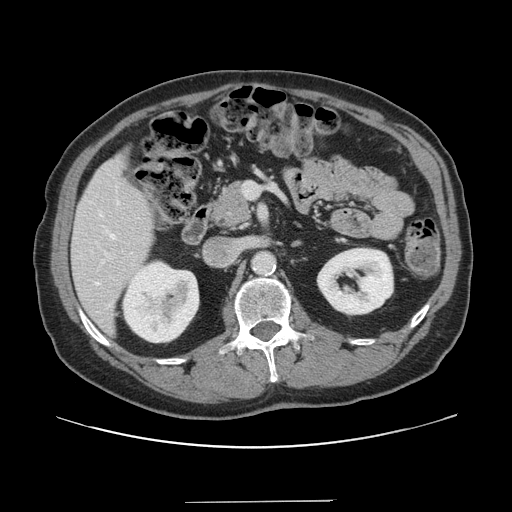

Image size 512x512; Abdomen; Computed tomography
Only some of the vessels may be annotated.
6 hepatic vessel regions are located at 108 233 114 239, 95 282 99 284, 131 252 132 253, 243 182 257 197, 101 251 110 263, 100 214 102 216.